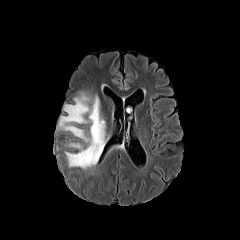
FLAIR MR.
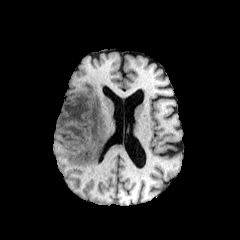
Same slice, T1-weighted magnetic resonance.
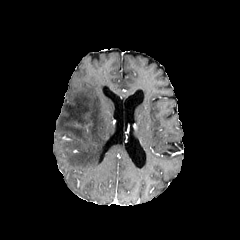
Post-contrast T1-weighted MRI of the same slice.
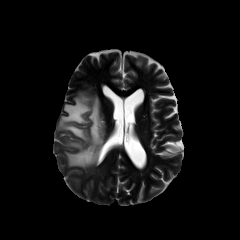
T2-weighted MR.
Image size 240x240
Segmented structures:
* edema: (58, 91, 107, 170)